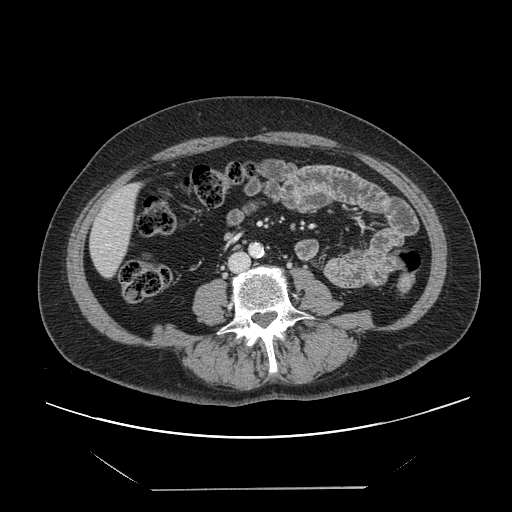

CT, Abdomen
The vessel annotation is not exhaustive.
Hepatic vessel at 105,244,109,246.